FLAIR MRI.
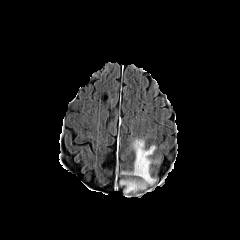
T1-weighted MR image.
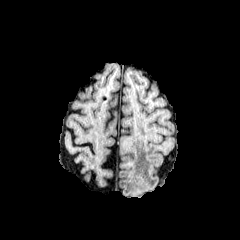
Post-contrast T1-weighted MR.
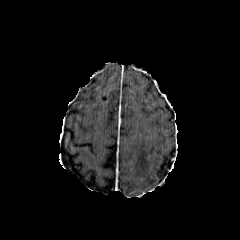
T2-weighted MR.
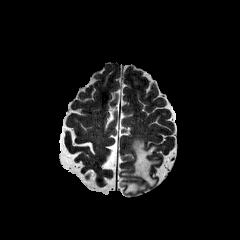
240x240 px.
Edema: bbox(120, 139, 158, 196).